FLAIR MRI.
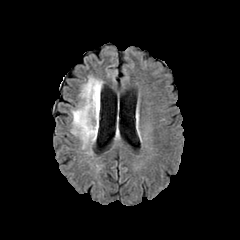
T1-weighted magnetic resonance.
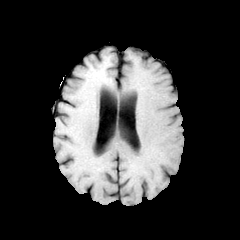
Post-contrast T1-weighted MR image.
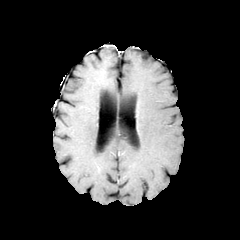
T2-weighted MR image.
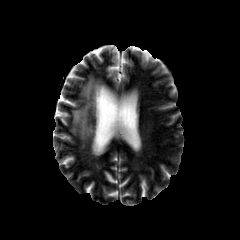
Head
<segmentation>
  <edema>[x1=71, y1=76, x2=103, y2=149]</edema>
</segmentation>